FLAIR MRI.
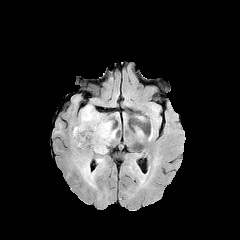
T1-weighted magnetic resonance.
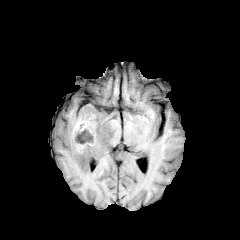
Post-contrast T1-weighted magnetic resonance.
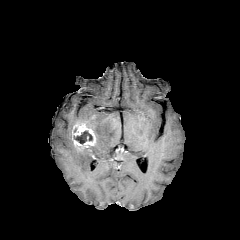
T2-weighted MR image.
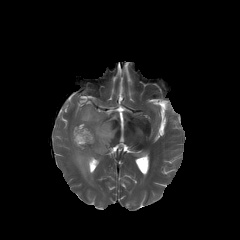
2 edema regions appear at x1=79 y1=104 x2=117 y2=154, x1=74 y1=154 x2=105 y2=188. The enhancing tumor lies within x1=72 y1=122 x2=96 y2=150. The non-enhancing tumor core is located at x1=74 y1=131 x2=92 y2=143.